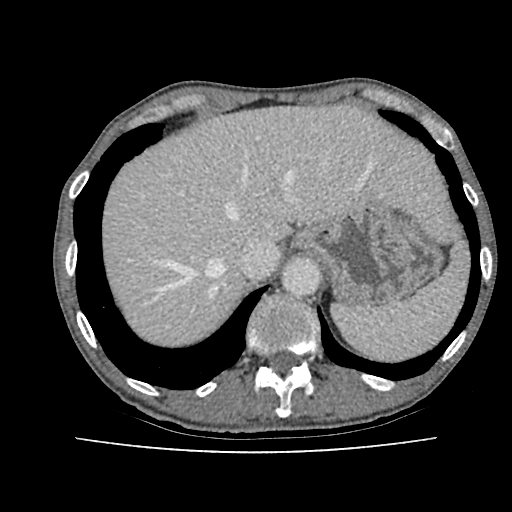
Computed tomography. Abdomen.
* liver: [x1=101, y1=105, x2=452, y2=344]